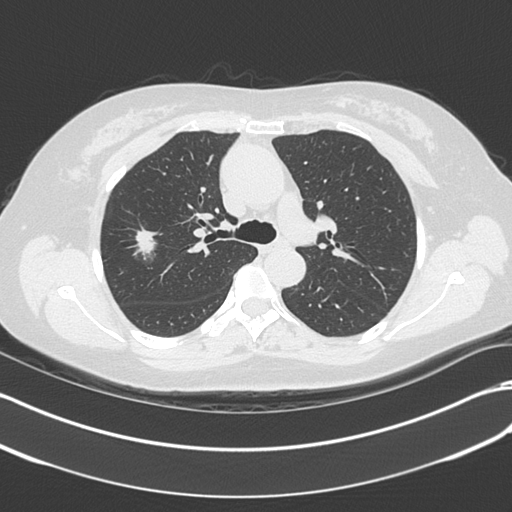
Lung. CT slice.
{"lung_tumor": ["[132, 229, 160, 265]"]}